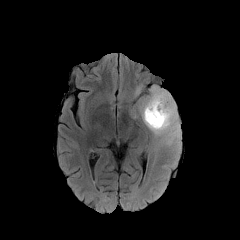
FLAIR MR image.
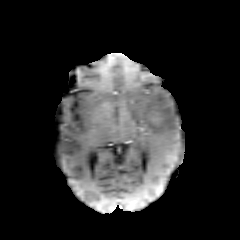
T1-weighted MRI of the same slice.
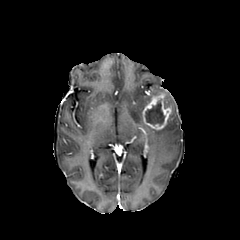
Post-contrast T1-weighted MR image.
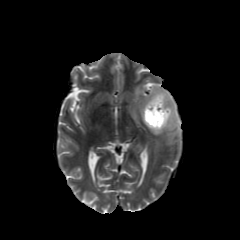
Same slice, T2-weighted MRI.
Head
{"non-enhancing_tumor_core": ["145,102,164,124"], "edema": ["144,91,181,155", "136,84,166,121", "134,83,144,97"], "enhancing_tumor": ["142,91,172,130"]}